Head.
FLAIR MR.
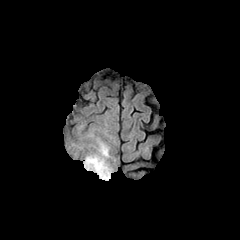
T1-weighted magnetic resonance.
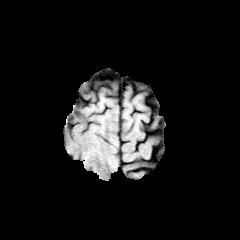
Post-contrast T1-weighted MR.
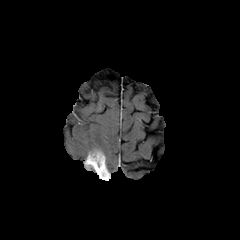
T2-weighted MRI.
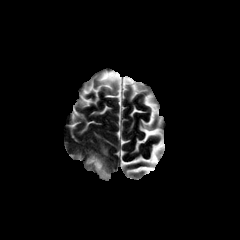
<segmentation>
  <edema>x1=97 y1=128 x2=113 y2=140, x1=85 y1=130 x2=116 y2=173</edema>
  <enhancing_tumor>x1=85 y1=149 x2=110 y2=180</enhancing_tumor>
</segmentation>